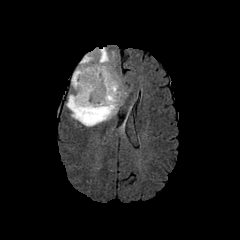
FLAIR MRI.
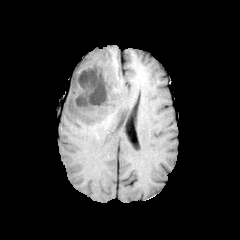
T1-weighted MRI.
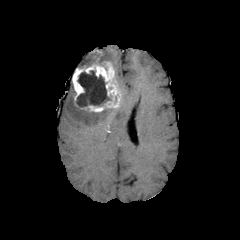
Same slice, post-contrast T1-weighted magnetic resonance.
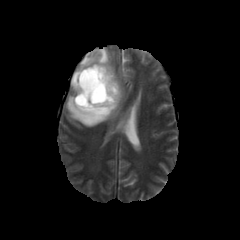
T2-weighted MR of the same slice.
Head
Edema: bounding box left=79, top=47, right=110, bottom=66; left=66, top=91, right=118, bottom=127.
Non-enhancing tumor core: bounding box left=75, top=71, right=111, bottom=107.
Enhancing tumor: bounding box left=71, top=55, right=120, bottom=111.